Slice index 102, Field of view 240x240 mm
FLAIR magnetic resonance.
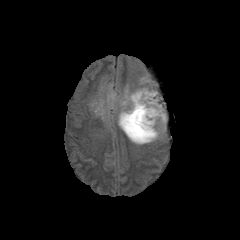
T1-weighted MR image.
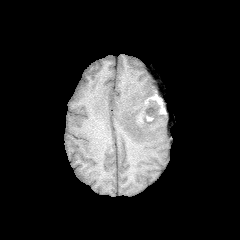
Post-contrast T1-weighted MR image.
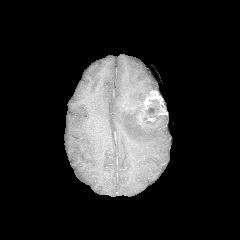
T2-weighted MR.
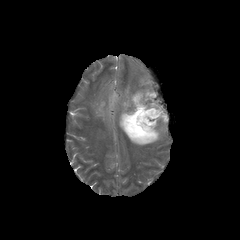
{"non-enhancing_tumor_core": ["[128,92,161,135]"], "enhancing_tumor": ["[142,90,158,113]"], "edema": ["[96,101,108,117]", "[105,78,167,145]"]}